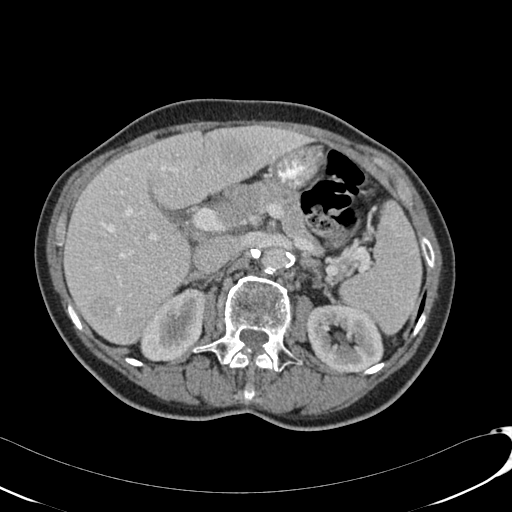
Computed tomography | Abdomen
Annotated regions:
• kidney: (left=307, top=305, right=382, bottom=372), (left=142, top=289, right=205, bottom=360)
• liver: (left=65, top=127, right=314, bottom=343)
• liver lesion: (left=153, top=175, right=164, bottom=188), (left=93, top=299, right=115, bottom=321), (left=218, top=141, right=253, bottom=167), (left=194, top=155, right=206, bottom=166)